Pelvis | CT slice

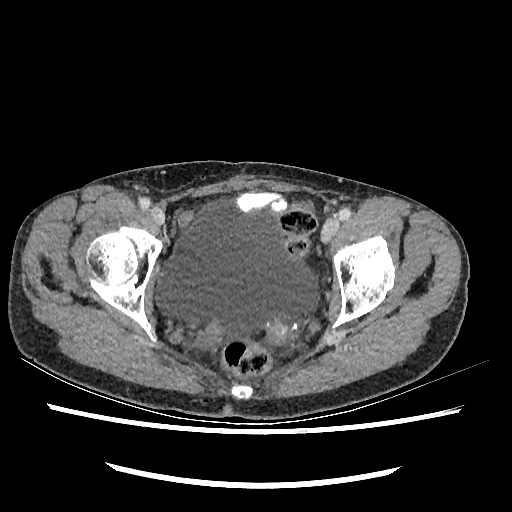

Urinary bladder: bounding box (x1=156, y1=197, x2=317, y2=343).